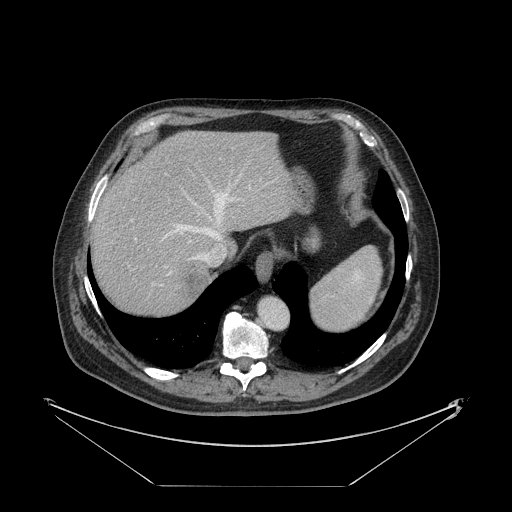

CT image | Abdomen
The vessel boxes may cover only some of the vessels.
Hepatic vessel — (left=152, top=283, right=153, bottom=284), (left=181, top=232, right=182, bottom=234).
Liver tumor — (left=175, top=265, right=206, bottom=296).